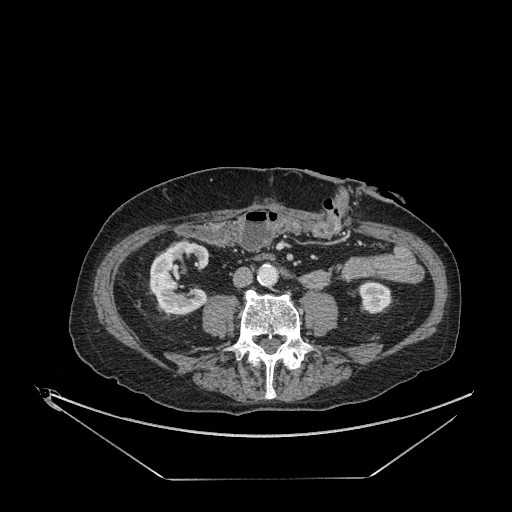 Image size 512x512 | Computed tomography

2 kidney regions are located at [150,242,208,313], [359,282,390,313].